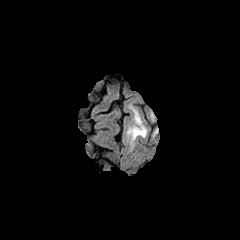
FLAIR MRI.
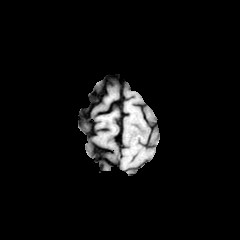
T1-weighted MR of the same slice.
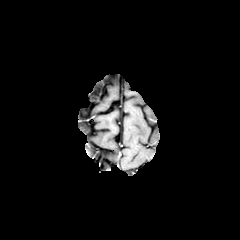
Post-contrast T1-weighted MRI.
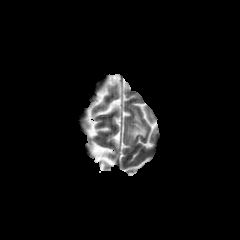
T2-weighted MR image.
240x240 px
edema: bbox=[127, 110, 156, 144]